Slice 377 of 733 | CT slice | 512x512 | Abdomen
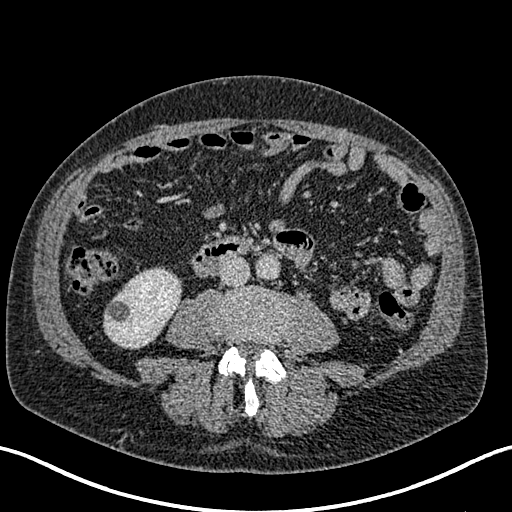 Kidney — 103,270,180,347.